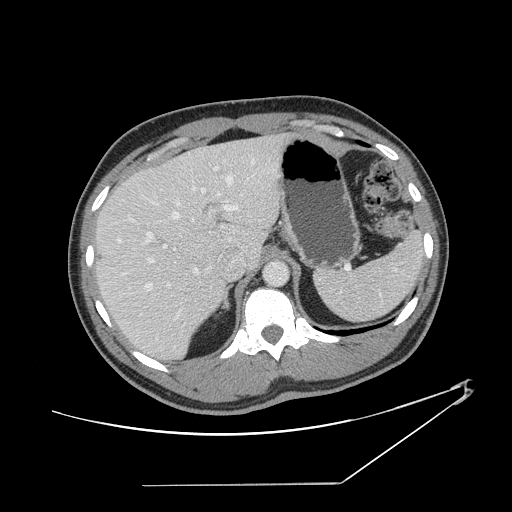

512x512 | Abdomen | CT image

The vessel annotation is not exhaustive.
Annotated regions:
* hepatic vessel (top 15 of 22): left=193, top=187, right=195, bottom=191; left=145, top=283, right=152, bottom=290; left=172, top=212, right=179, bottom=218; left=226, top=177, right=232, bottom=183; left=143, top=233, right=152, bottom=243; left=221, top=225, right=225, bottom=228; left=176, top=310, right=180, bottom=317; left=214, top=166, right=218, bottom=169; left=176, top=200, right=179, bottom=205; left=194, top=268, right=197, bottom=273; left=251, top=159, right=254, bottom=163; left=148, top=258, right=153, bottom=262; left=153, top=202, right=156, bottom=204; left=201, top=188, right=205, bottom=192; left=223, top=201, right=237, bottom=210